Field of view 240x240 mm. Slice 57/155. Head.
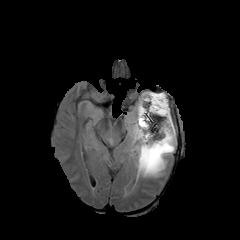
FLAIR MR.
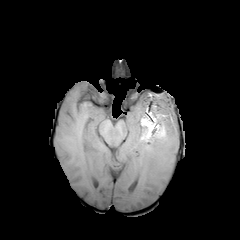
Same slice, T1-weighted MRI.
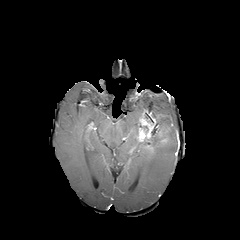
Post-contrast T1-weighted MRI.
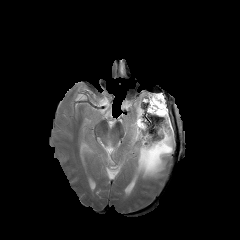
T2-weighted magnetic resonance.
Non-enhancing tumor core — bbox=[142, 142, 160, 152]; bbox=[137, 108, 161, 142].
Enhancing tumor — bbox=[138, 116, 149, 127]; bbox=[136, 128, 149, 140].
Edema — bbox=[123, 91, 176, 178].